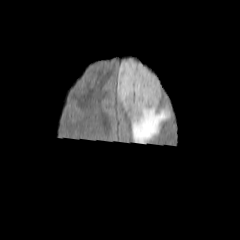
FLAIR MR.
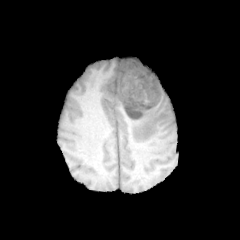
T1-weighted MRI of the same slice.
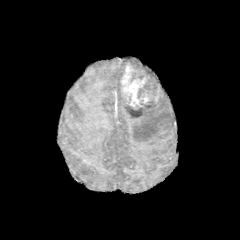
Post-contrast T1-weighted MRI.
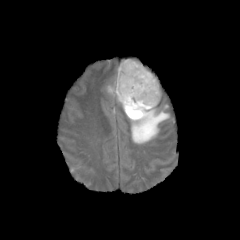
T2-weighted magnetic resonance.
Brain, Image size 240x240
Segmented structures:
* enhancing tumor: x1=120 y1=62 x2=153 y2=108
* non-enhancing tumor core: x1=125 y1=63 x2=160 y2=117
* edema: x1=126 y1=102 x2=169 y2=143, x1=159 y1=81 x2=163 y2=102, x1=104 y1=58 x2=149 y2=110